Lower abdomen. CT scan slice.
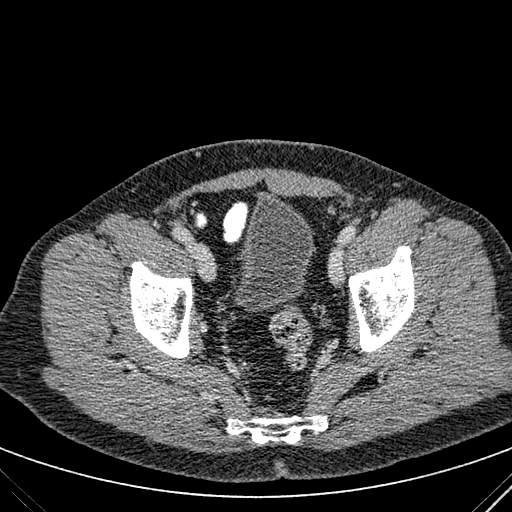
urinary bladder: 228, 197, 315, 312